CT slice 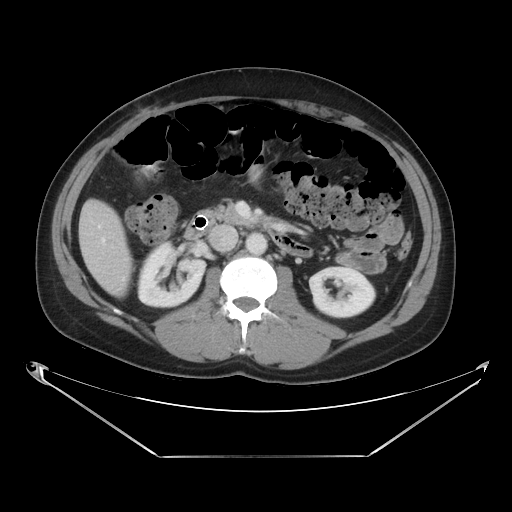

Pancreas — {"x1": 205, "y1": 203, "x2": 249, "y2": 225}.